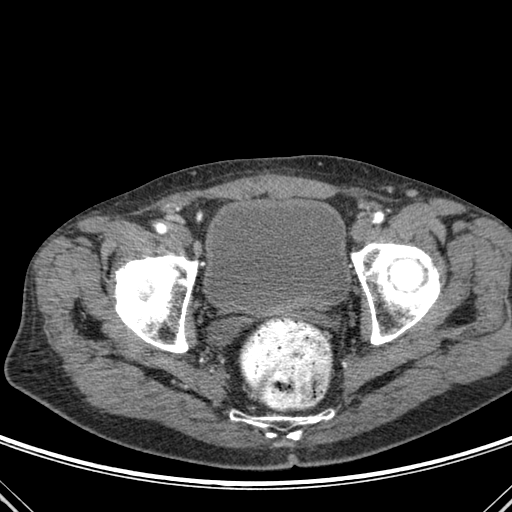 Lower abdomen, 512x512, Computed tomography
Bone at (114, 254, 198, 353), (266, 432, 276, 437), (351, 242, 439, 345), (230, 410, 334, 429), (286, 430, 301, 440).
Urinary bladder at (205, 200, 349, 312).